Brain, Image size 240x240
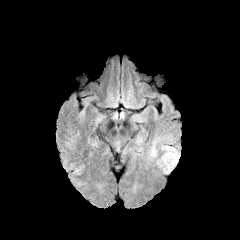
FLAIR MR image.
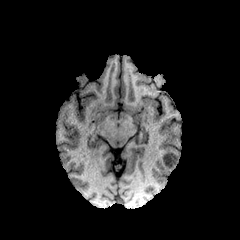
Same slice, T1-weighted MR image.
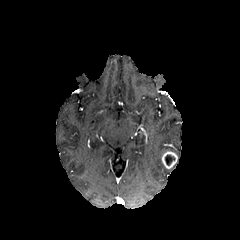
Same slice, post-contrast T1-weighted MRI.
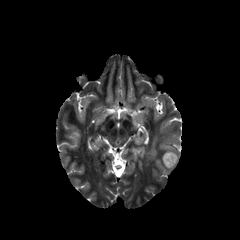
T2-weighted MRI of the same slice.
Enhancing tumor = [161, 150, 177, 169].
Edema = [161, 146, 179, 156].
Non-enhancing tumor core = [164, 154, 175, 165].